Head, Slice 49/155
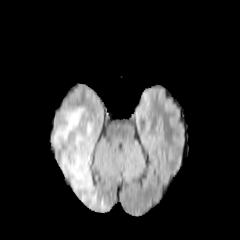
FLAIR MR image.
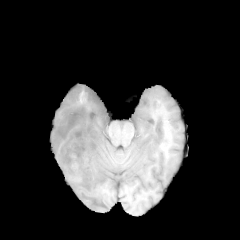
T1-weighted MR image of the same slice.
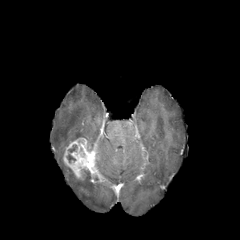
Post-contrast T1-weighted magnetic resonance.
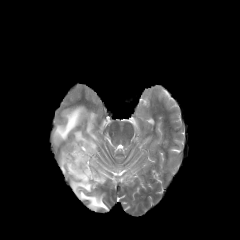
T2-weighted MR.
Annotated regions:
- edema: x1=52, y1=106, x2=106, y2=209; x1=73, y1=131, x2=84, y2=138; x1=86, y1=119, x2=94, y2=137
- non-enhancing tumor core: x1=78, y1=169, x2=88, y2=179; x1=66, y1=153, x2=76, y2=162
- enhancing tumor: x1=63, y1=137, x2=101, y2=181